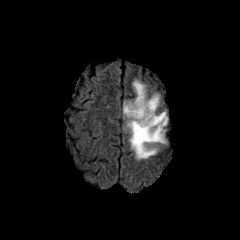
FLAIR MR.
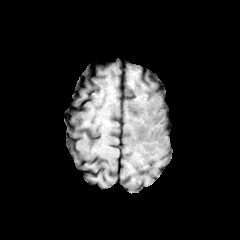
T1-weighted MRI.
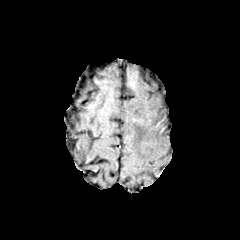
Same slice, post-contrast T1-weighted MRI.
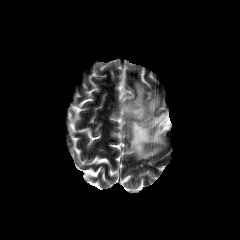
Same slice, T2-weighted magnetic resonance.
Head
non-enhancing tumor core: 161 117 167 131, 141 114 151 124 | edema: 122 81 169 159